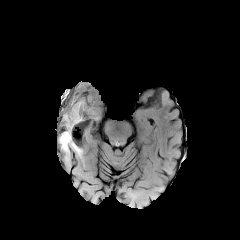
FLAIR MRI.
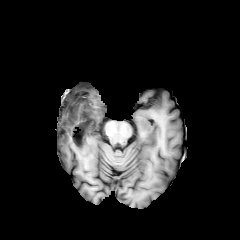
Same slice, T1-weighted MRI.
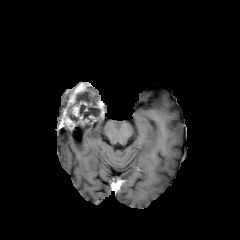
Same slice, post-contrast T1-weighted MRI.
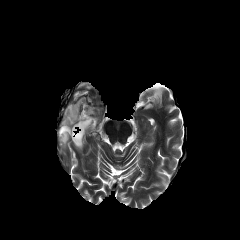
T2-weighted magnetic resonance of the same slice.
- enhancing tumor: rect(62, 96, 85, 129)
- non-enhancing tumor core: rect(68, 104, 97, 124); rect(69, 88, 83, 102)
- edema: rect(74, 86, 101, 119); rect(59, 130, 81, 153)